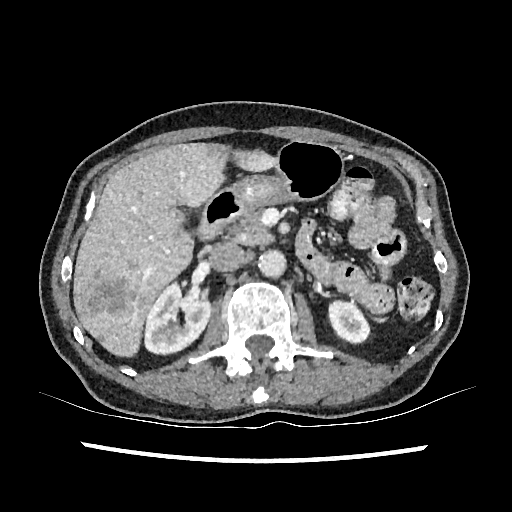 Abdomen; CT slice; 512x512

liver:
  - l=73, t=143, r=224, b=355
  - l=236, t=151, r=275, b=170
kidney:
  - l=329, t=301, r=369, b=342
  - l=145, t=283, r=210, b=353
hepatic_lesion:
  - l=129, t=291, r=136, b=300
  - l=206, t=144, r=227, b=161
  - l=86, t=278, r=126, b=314